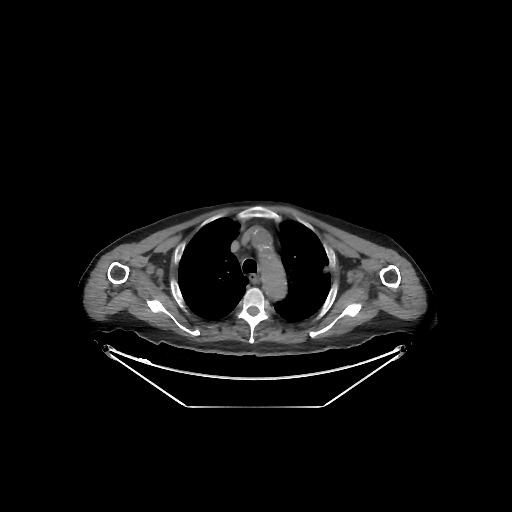
CT scan slice; Chest; 512x512 px

8 bone regions are bounded by (310, 303, 360, 337), (147, 299, 199, 335), (107, 262, 129, 283), (239, 288, 268, 342), (239, 207, 279, 218), (171, 281, 183, 306), (379, 265, 400, 287), (319, 285, 336, 315). 2 lung regions appear at (178, 217, 256, 321), (274, 219, 330, 322).